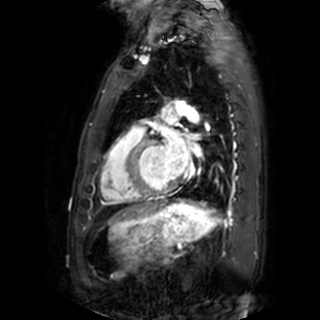

Cardiac | Image size 320x320 | MR
<segmentation>
  <left_atrium>bbox(164, 129, 188, 174)</left_atrium>
</segmentation>